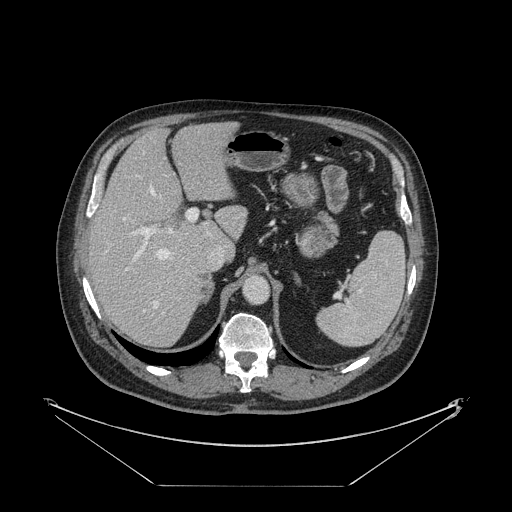 Liver. 512x512 px. CT. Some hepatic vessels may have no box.
Liver tumor at (195, 272, 211, 301).
Hepatic vessel at (126, 267, 127, 269), (152, 302, 156, 307), (168, 229, 172, 232), (140, 227, 156, 238), (133, 244, 144, 260), (162, 312, 163, 313), (131, 232, 135, 234).